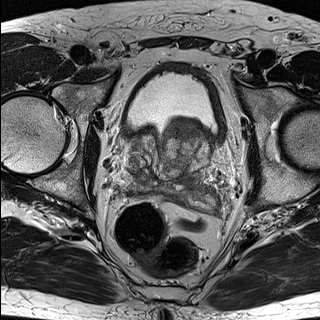
T2-weighted MRI.
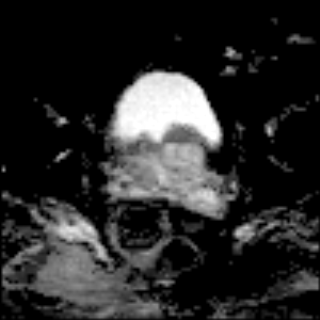
ADC MR image.
Prostate
The prostate transition zone is located at {"x1": 128, "y1": 125, "x2": 207, "y2": 184}.